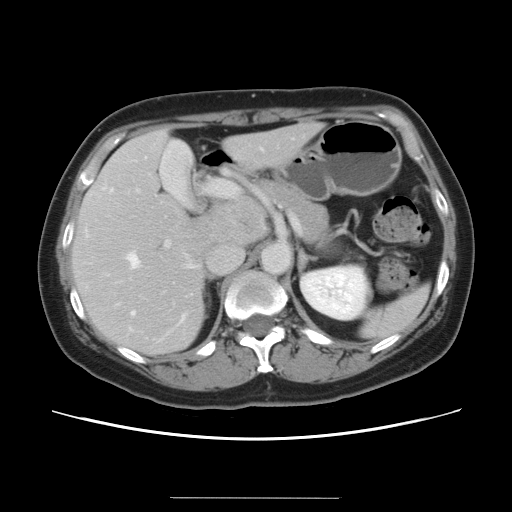
CT scan slice | Liver
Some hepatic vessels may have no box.
Liver tumor — x1=179, y1=199, x2=261, y2=252.
Hepatic vessel — x1=127, y1=254, x2=138, y2=268; x1=181, y1=315, x2=184, y2=322; x1=85, y1=230, x2=88, y2=237; x1=102, y1=188, x2=104, y2=189; x1=197, y1=266, x2=199, y2=267; x1=110, y1=189, x2=112, y2=192; x1=260, y1=148, x2=261, y2=150; x1=164, y1=241, x2=168, y2=246; x1=116, y1=304, x2=118, y2=305; x1=106, y1=274, x2=107, y2=276; x1=130, y1=328, x2=131, y2=331; x1=186, y1=261, x2=193, y2=268; x1=131, y1=312, x2=133, y2=315; x1=211, y1=180, x2=237, y2=197; x1=136, y1=189, x2=138, y2=192.